CT slice

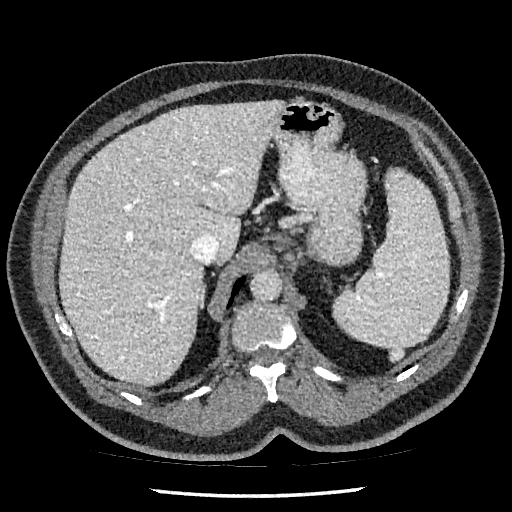

The liver is bounded by 59,100,282,384.